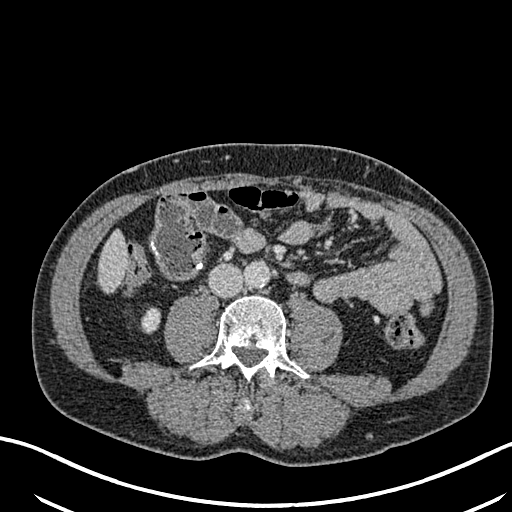
CT image. 512x512 px.
liver: bbox(99, 231, 125, 290) | kidney: bbox(143, 309, 158, 331)